FLAIR magnetic resonance.
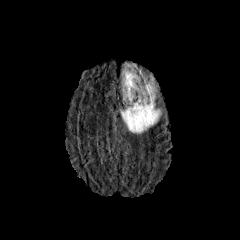
T1-weighted magnetic resonance.
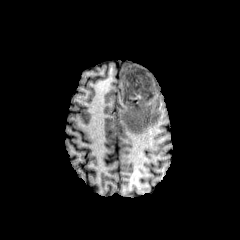
Post-contrast T1-weighted MR image.
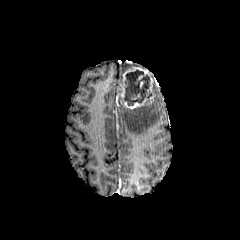
T2-weighted MR.
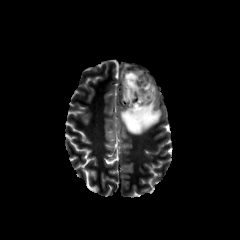
2 edema regions are located at 120:104:161:134, 122:63:135:72. The enhancing tumor is bounded by 119:66:155:109. The non-enhancing tumor core lies within 124:70:150:105.